CT slice 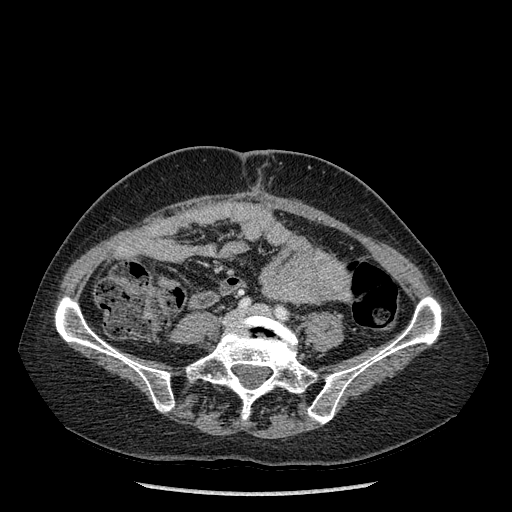
{"bone": ["55,296,174,412", "308,296,441,423", "186,314,317,419"]}